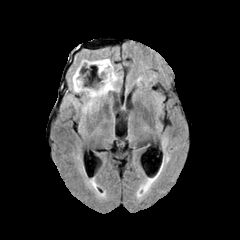
FLAIR MR image.
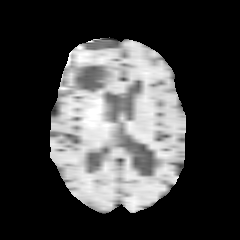
T1-weighted magnetic resonance of the same slice.
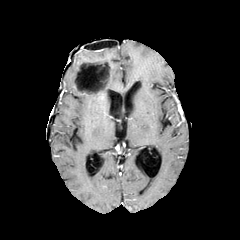
Post-contrast T1-weighted MR.
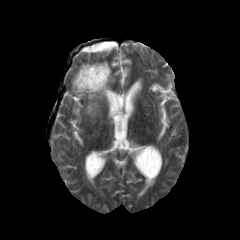
Same slice, T2-weighted magnetic resonance.
Head
<segmentation>
  <non-enhancing_tumor_core>76 67 108 91</non-enhancing_tumor_core>
  <edema>67 56 121 114</edema>
</segmentation>